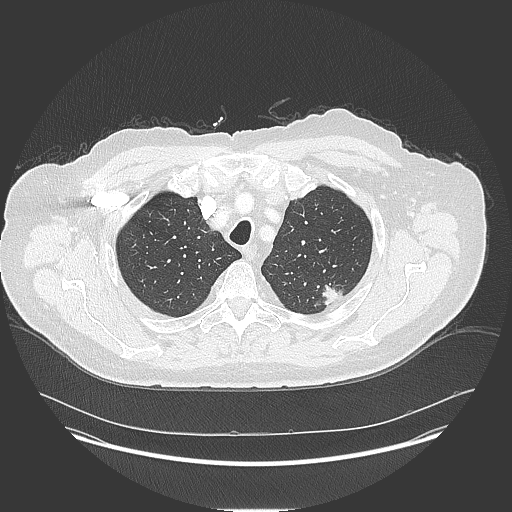

CT; 512x512 px; Thorax
Lung tumor — (321, 283, 343, 306).